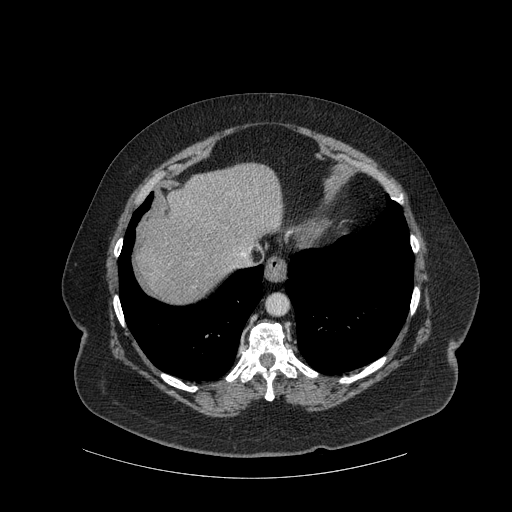 Computed tomography; Image size 512x512
• bone: box(340, 357, 385, 382); box(114, 239, 122, 256); box(226, 323, 317, 400); box(411, 235, 418, 252); box(410, 287, 419, 314); box(161, 374, 197, 391); box(113, 295, 123, 325)
• lung: box(285, 195, 413, 374); box(118, 194, 263, 380)
• liver: box(136, 163, 282, 305)